CT image | Abdomen 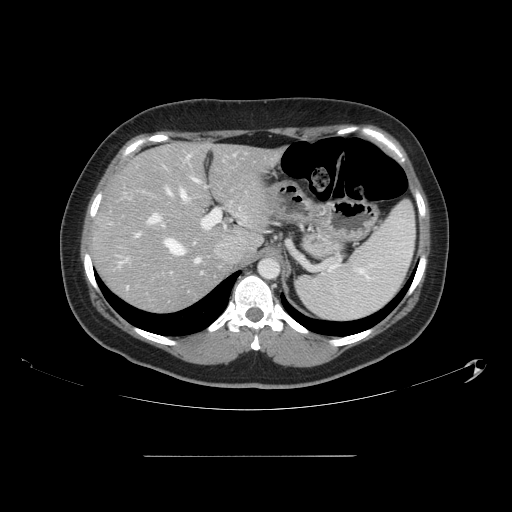
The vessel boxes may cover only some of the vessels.
Hepatic vessel at <box>180,189,185,198</box>, <box>202,210,220,229</box>, <box>192,178,197,180</box>, <box>135,234,138,236</box>, <box>149,213,160,222</box>, <box>187,156,189,158</box>, <box>166,188,170,193</box>, <box>165,239,184,254</box>, <box>195,259,199,262</box>.